FLAIR MR image.
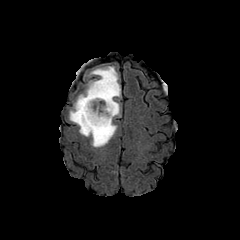
T1-weighted MRI.
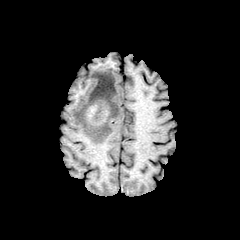
Post-contrast T1-weighted magnetic resonance.
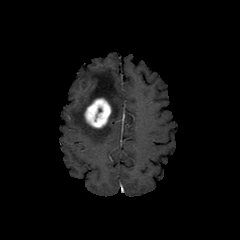
T2-weighted MR image.
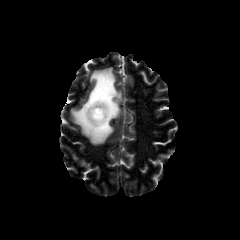
240x240
The edema appears at {"x1": 69, "y1": 66, "x2": 121, "y2": 147}. The enhancing tumor appears at {"x1": 84, "y1": 97, "x2": 112, "y2": 128}.